Abdomen; CT slice

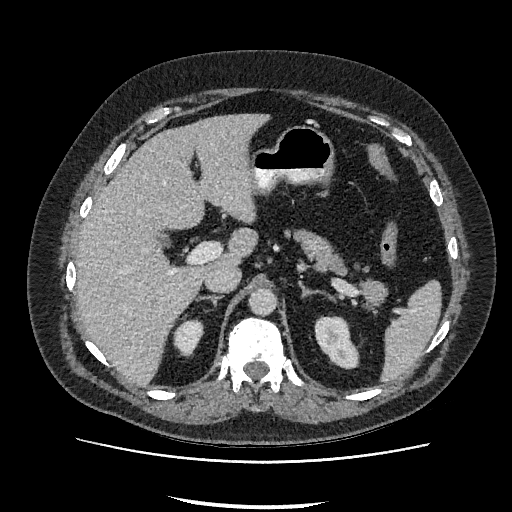

Kidney: bounding box <box>176,322,200,352</box>, <box>316,318,356,366</box>.
Liver: bounding box <box>76,115,267,385</box>.